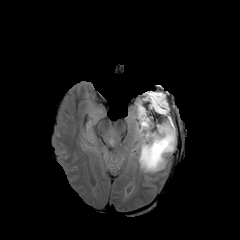
FLAIR magnetic resonance.
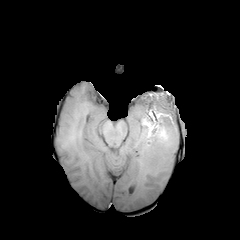
T1-weighted magnetic resonance of the same slice.
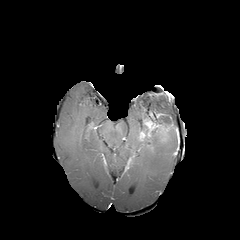
Post-contrast T1-weighted MR image of the same slice.
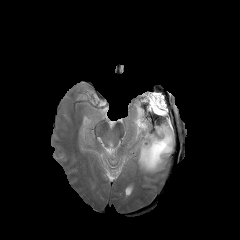
T2-weighted MR.
Head
Edema = [101, 149, 114, 162], [86, 128, 93, 144], [121, 91, 175, 174], [89, 116, 99, 125].
Enhancing tumor = [139, 130, 149, 139].
Non-enhancing tumor core = [140, 110, 163, 137].